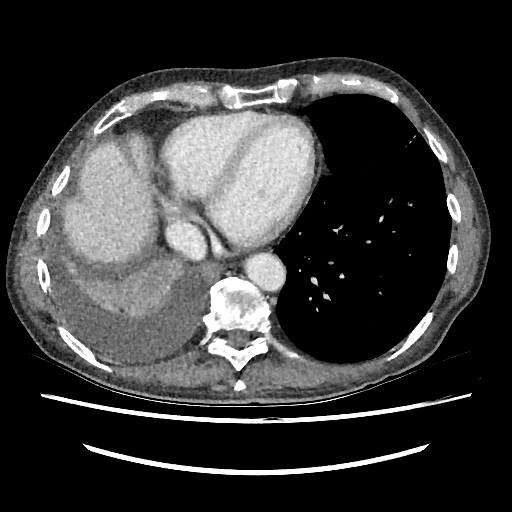
CT
The liver lies within region(63, 136, 152, 262).